240x240 px | Head
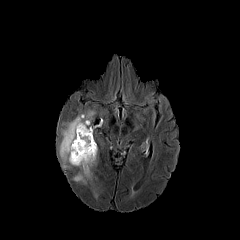
FLAIR MR.
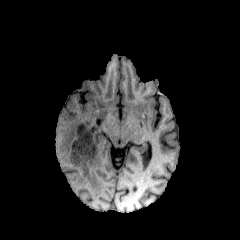
T1-weighted MRI.
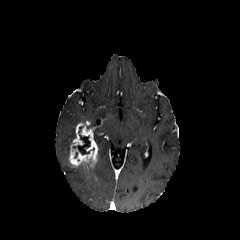
Post-contrast T1-weighted magnetic resonance of the same slice.
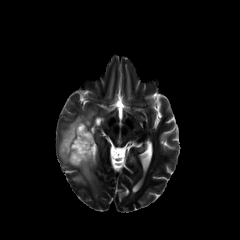
Same slice, T2-weighted MR.
Findings:
- non-enhancing tumor core: <box>77,135,90,155</box>
- edema: <box>57,105,99,184</box>
- enhancing tumor: <box>69,121,99,176</box>